CT.
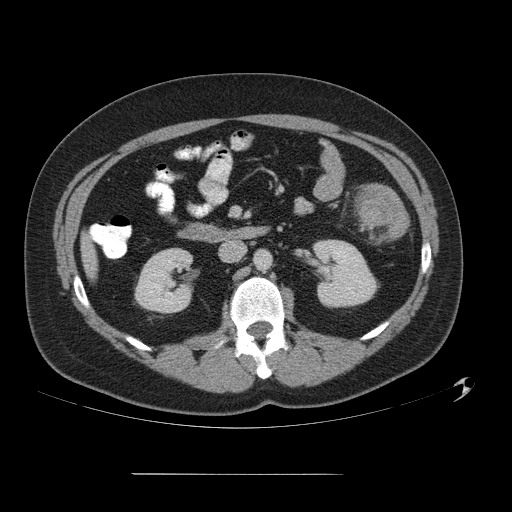
Segmented structures:
• colon tumor: region(358, 183, 408, 237)